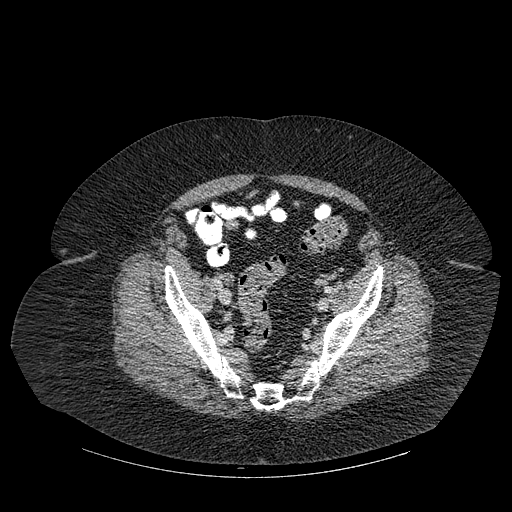

Computed tomography. 512x512 px.

3 bone regions appear at (x1=165, y1=265, x2=243, y2=398), (x1=220, y1=248, x2=228, y2=262), (x1=250, y1=266, x2=383, y2=410).